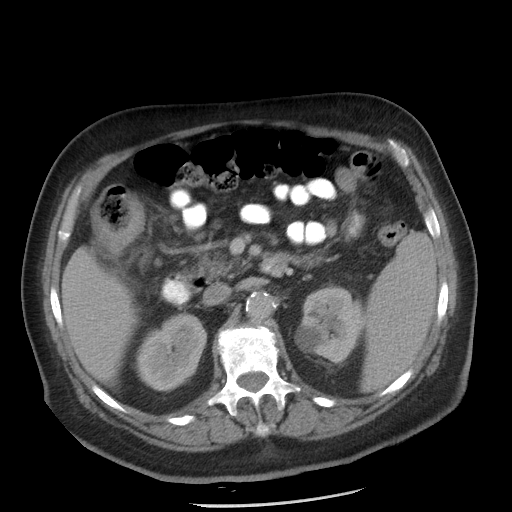 512x512 px. Computed tomography.

Findings:
* colon tumor: (91,202,144,251)